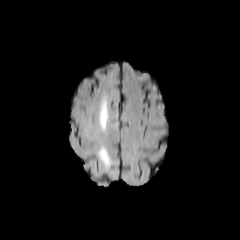
FLAIR magnetic resonance.
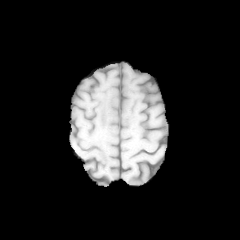
T1-weighted MR.
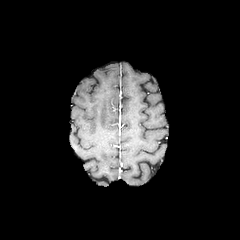
Post-contrast T1-weighted MR image.
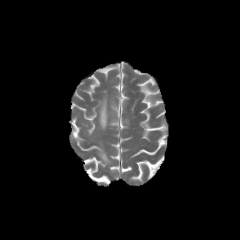
Same slice, T2-weighted MR.
Head
edema: 97, 147, 111, 168; 99, 97, 109, 129